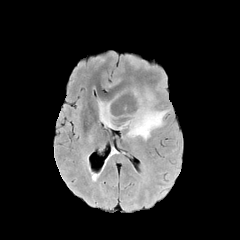
FLAIR MRI.
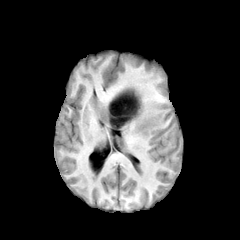
T1-weighted magnetic resonance of the same slice.
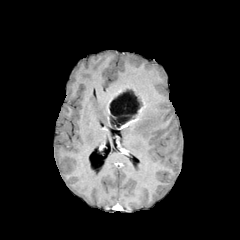
Post-contrast T1-weighted MRI of the same slice.
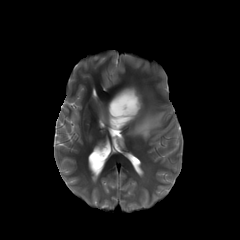
T2-weighted MR image.
Brain
non-enhancing tumor core: bbox=[108, 89, 143, 128] | edema: bbox=[98, 102, 111, 127]; bbox=[127, 106, 167, 139] | enhancing tumor: bbox=[118, 116, 138, 129]